CT image | Image size 512x512 | Abdomen 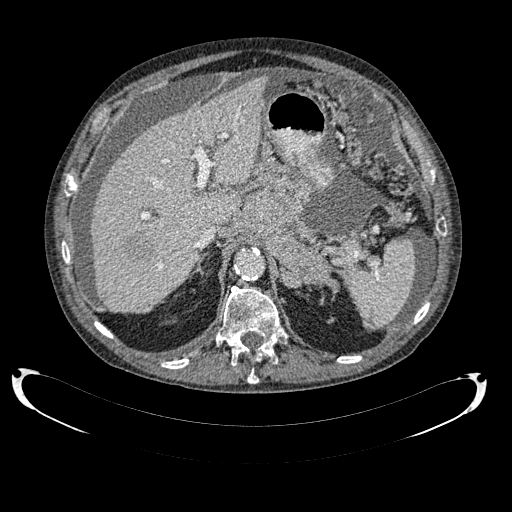 Hepatic lesion — x1=124, y1=234, x2=152, y2=261.
Liver — x1=91, y1=76, x2=267, y2=312.